Slice index 45, Image size 512x512, CT slice 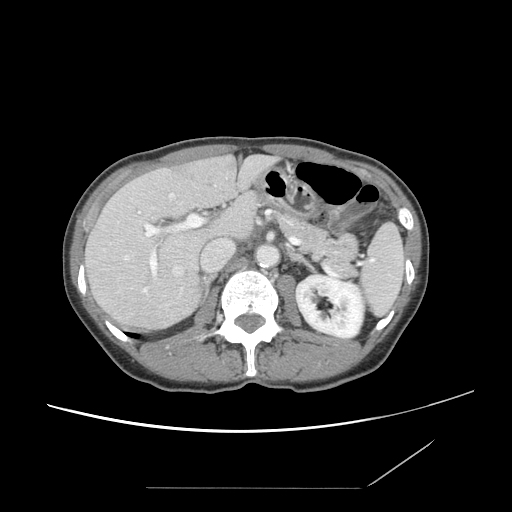
The pancreas lies within bbox=[263, 207, 360, 279].